Abdomen. CT. 512x512. Image width 330 mm. Slice 143 of 188.
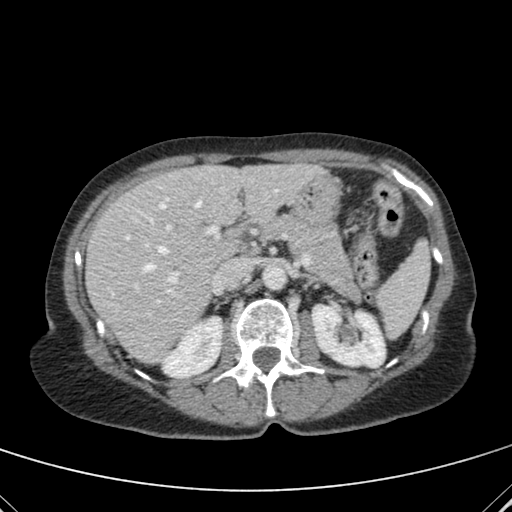 Liver = x1=86, y1=163, x2=324, y2=363.
Kidney = x1=164, y1=318, x2=220, y2=375; x1=312, y1=307, x2=384, y2=365.